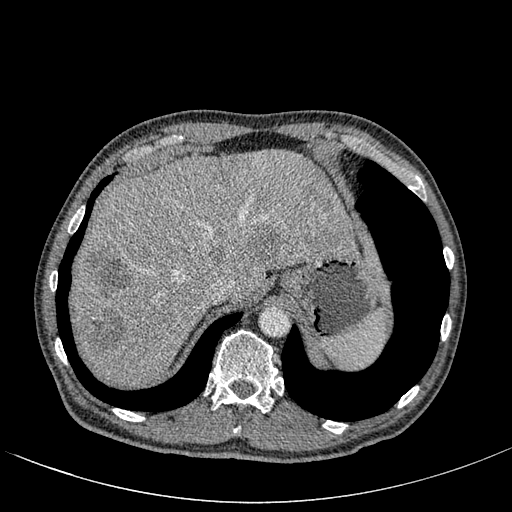

CT slice.
Segmented structures:
* liver lesion: x1=292, y1=216, x2=301, y2=222; x1=316, y1=194, x2=329, y2=208; x1=87, y1=246, x2=130, y2=295; x1=79, y1=308, x2=125, y2=353; x1=253, y1=229, x2=281, y2=259; x1=209, y1=160, x2=232, y2=182
* liver: x1=73, y1=149, x2=354, y2=385